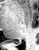
Hippocampus | 39x50 px | MR image
• posterior hippocampus: (left=13, top=42, right=20, bottom=44)